FLAIR magnetic resonance.
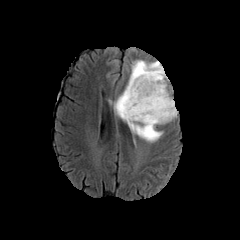
T1-weighted magnetic resonance.
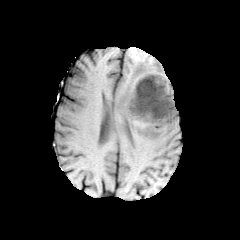
Post-contrast T1-weighted MR.
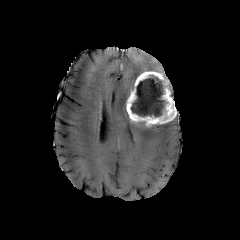
T2-weighted MR image.
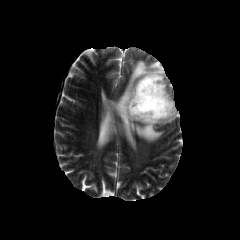
- enhancing tumor: [125,71,176,127]
- edema: [108,59,168,142]
- non-enhancing tumor core: [131,75,164,116]